Slice 120/155, 240x240
FLAIR MR.
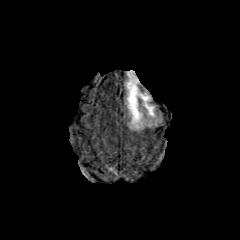
T1-weighted magnetic resonance.
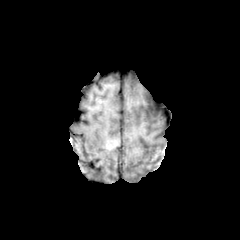
Post-contrast T1-weighted MRI.
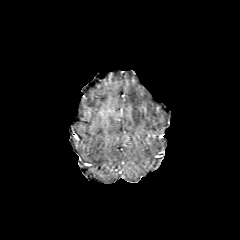
T2-weighted magnetic resonance.
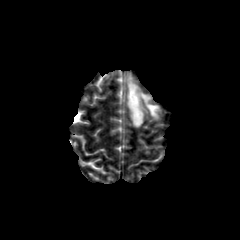
Edema: bounding box (left=126, top=72, right=155, bottom=128).